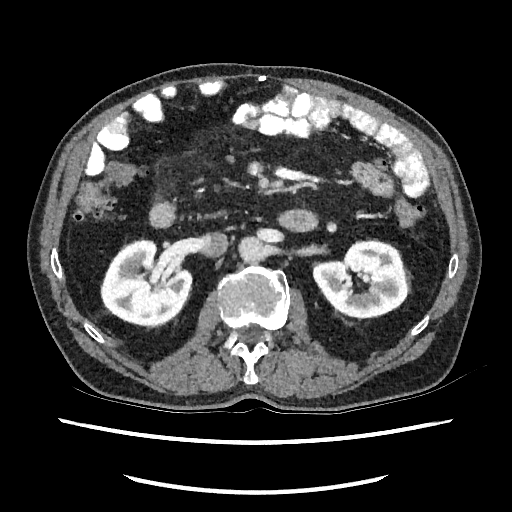
512x512 px; CT scan slice

Kidney — l=101, t=240, r=192, b=327; l=313, t=240, r=409, b=318.